Image size 512x512. Abdomen. CT scan slice.
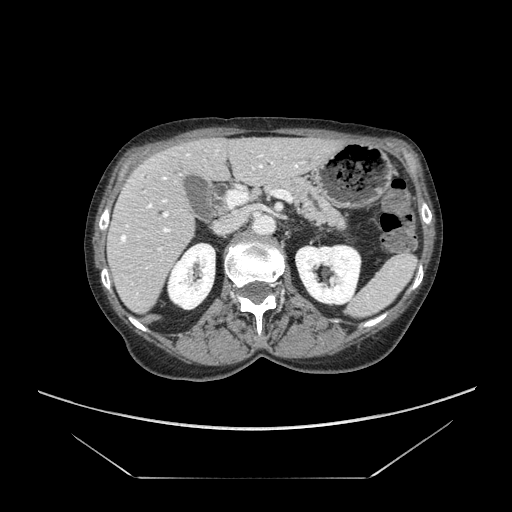 pancreas: (266,177,349,236)